Field of view 396 mm wide, 1.50 mm slice spacing, Slice index 65, CT

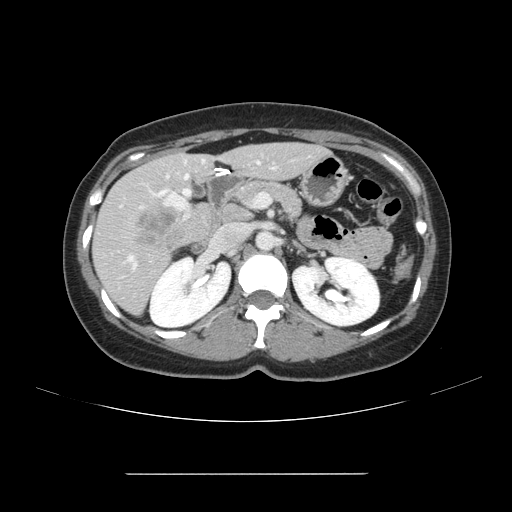
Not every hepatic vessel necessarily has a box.
Hepatic vessel at box(272, 167, 274, 168); box(128, 256, 135, 268); box(141, 207, 143, 208); box(257, 161, 259, 163); box(184, 175, 188, 178); box(202, 159, 204, 162); box(154, 191, 164, 195).
Liver tumor at box(136, 212, 176, 245).